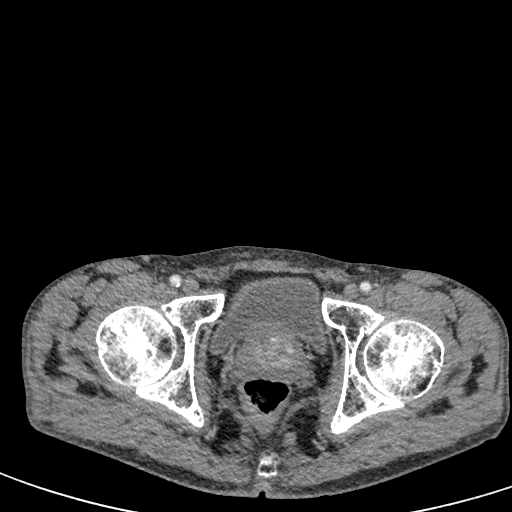 Pelvis; CT slice

The urinary bladder is located at (210,276,327,354).